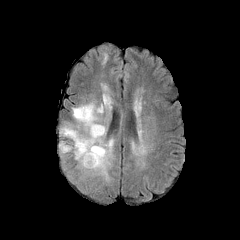
FLAIR MR.
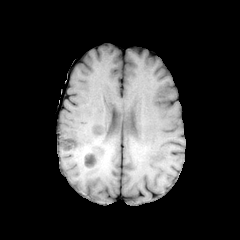
T1-weighted MR image.
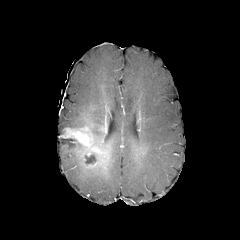
Post-contrast T1-weighted MR image.
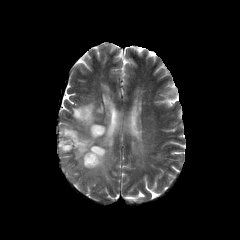
T2-weighted MR.
Image size 240x240 | Head
Annotated regions:
• edema: box(59, 84, 114, 180)
• non-enhancing tumor core: box(68, 136, 109, 168); box(85, 130, 95, 145); box(60, 127, 69, 138)
• enhancing tumor: box(66, 128, 101, 154)